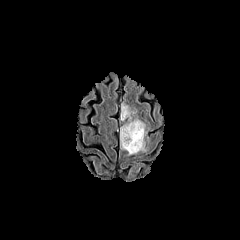
FLAIR MR image.
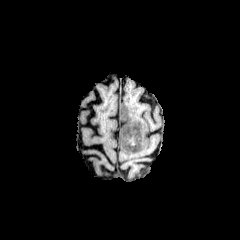
T1-weighted magnetic resonance.
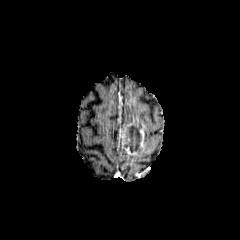
Post-contrast T1-weighted MRI.
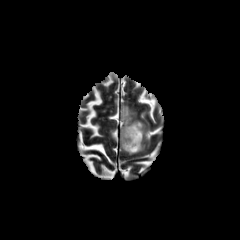
T2-weighted magnetic resonance of the same slice.
Brain. 240x240 px.
Segmented structures:
- non-enhancing tumor core: region(124, 121, 141, 152)
- enhancing tumor: region(138, 122, 146, 151); region(120, 124, 137, 155)
- edema: region(120, 103, 134, 119)